FLAIR MRI.
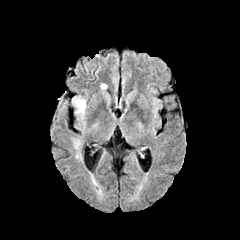
T1-weighted magnetic resonance.
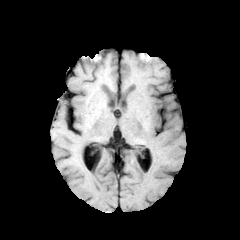
Post-contrast T1-weighted magnetic resonance.
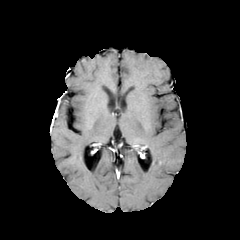
T2-weighted MR.
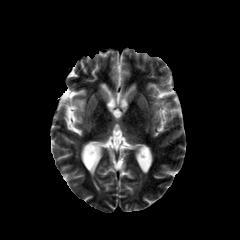
Brain | Image size 240x240
Annotated regions:
- edema: (left=70, top=95, right=86, bottom=129)